240x240 px; Image width 240 mm; Slice index 62
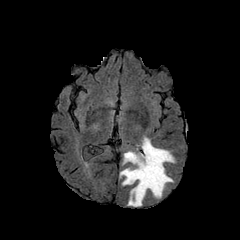
FLAIR MRI.
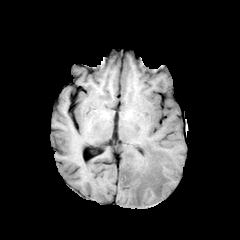
Same slice, T1-weighted magnetic resonance.
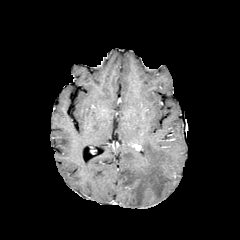
Same slice, post-contrast T1-weighted MR.
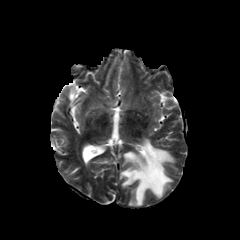
T2-weighted MR.
edema: region(119, 136, 175, 206)